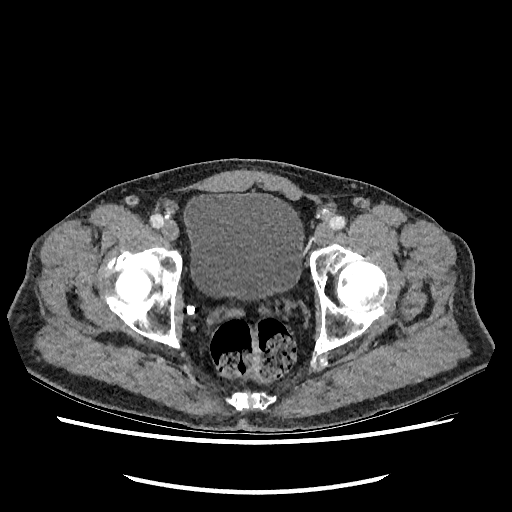
CT scan slice. 512x512. - urinary bladder: 184:192:303:299